Slice index 386 | Liver | CT scan slice

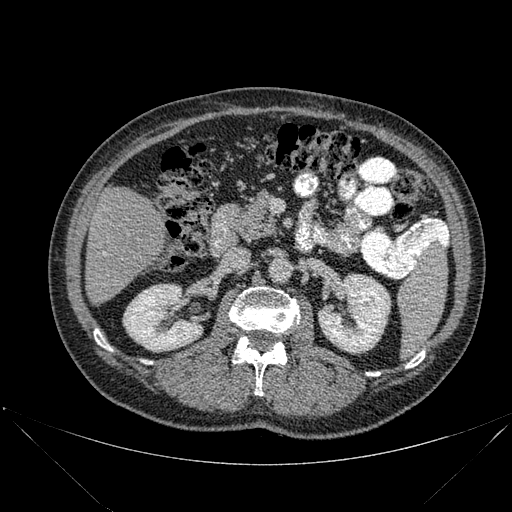 • bone: [229, 287, 299, 334], [405, 350, 424, 368], [366, 372, 380, 375], [94, 329, 111, 350], [233, 337, 286, 395]
• liver: [84, 187, 165, 303]
• kidney: [123, 284, 202, 351], [318, 274, 390, 352]